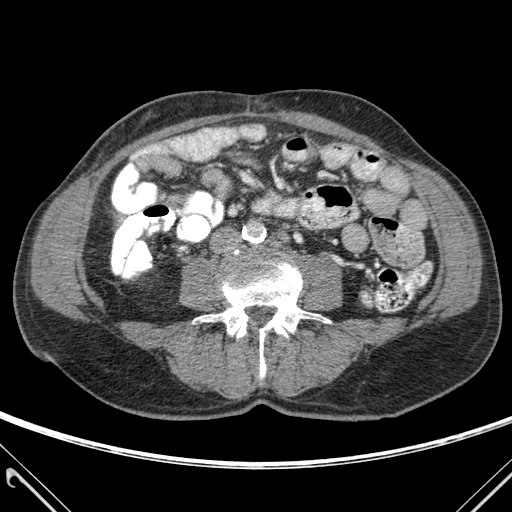
CT image
The bone lies within bbox=[194, 260, 329, 377].